Computed tomography; Image width 360 mm; Slice index 359; 512x512 px
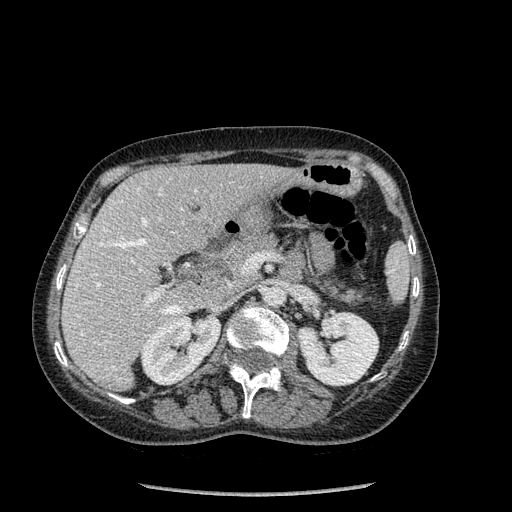

Segmented structures:
* liver: 61 164 298 391
* kidney: 141 316 220 384, 298 313 378 385
* bone: 407 235 415 254, 226 306 289 358, 56 264 66 290, 230 363 280 418, 108 393 134 404, 399 331 408 350, 54 341 67 366, 412 277 419 297